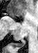
Hippocampus; MRI slice; 38x53 px
- posterior hippocampus: left=12, top=40, right=24, bottom=47